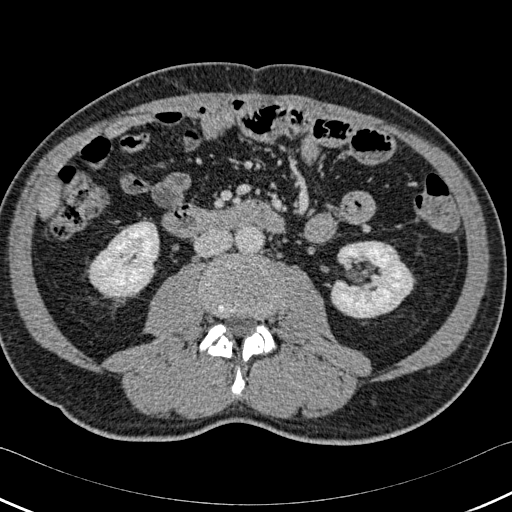

Computed tomography | Liver

liver:
  - box(40, 195, 58, 216)
bone:
  - box(200, 324, 232, 357)
  - box(232, 367, 244, 394)
  - box(242, 325, 274, 361)
  - box(203, 261, 276, 314)
kidney:
  - box(332, 242, 412, 317)
  - box(90, 222, 158, 296)